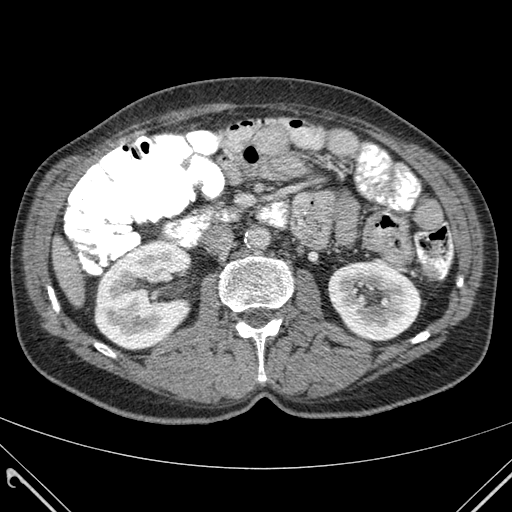 512x512. CT image. liver:
  - bbox(53, 237, 84, 304)
bone:
  - bbox(236, 319, 281, 380)
  - bbox(219, 257, 293, 311)
  - bbox(48, 286, 58, 311)
  - bbox(95, 343, 114, 356)
  - bbox(412, 331, 429, 342)
kidney:
  - bbox(96, 241, 187, 348)
  - bbox(329, 263, 419, 339)